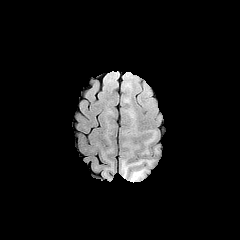
FLAIR magnetic resonance.
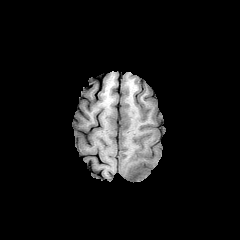
T1-weighted MR.
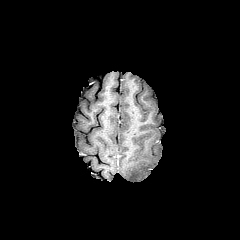
Same slice, post-contrast T1-weighted MR image.
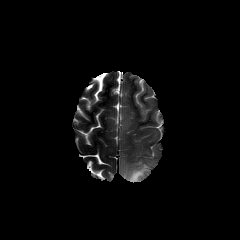
T2-weighted MR image.
Head.
{
  "edema": [
    "region(128, 166, 147, 180)"
  ]
}